T2-weighted MR image.
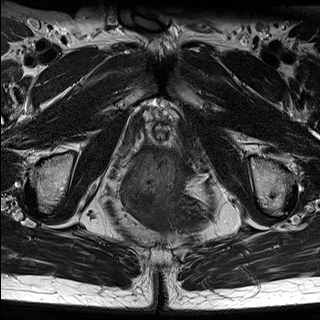
ADC MR image.
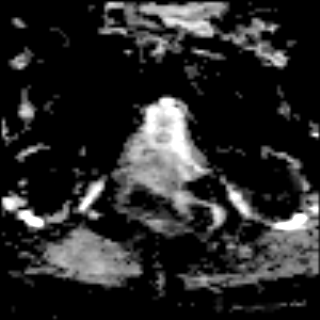
The prostate transition zone lies within 153,123,172,139. The prostate peripheral zone lies within 148,126,178,148.